Lower abdomen. Slice 108/761. CT scan slice. Image size 512x512. Image width 400 mm. 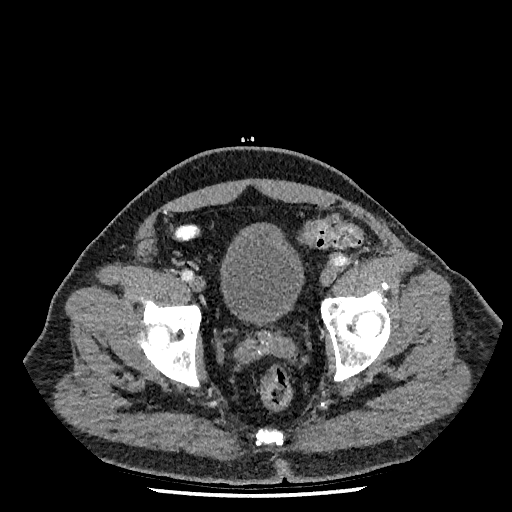

Urinary bladder: x1=220 y1=222 x2=304 y2=324.